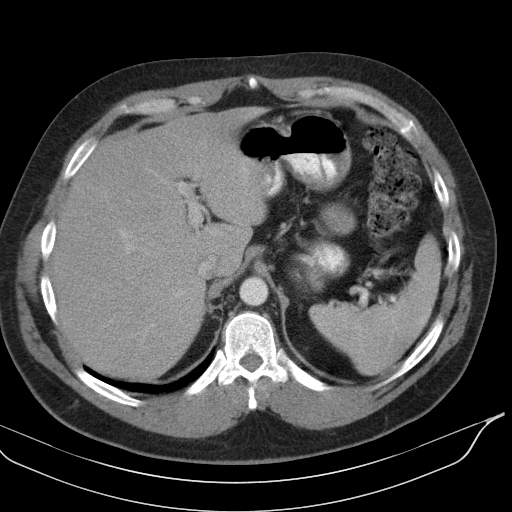
Computed tomography, Abdomen
{
  "spleen": [
    "[311,237,440,374]"
  ]
}